MRI slice

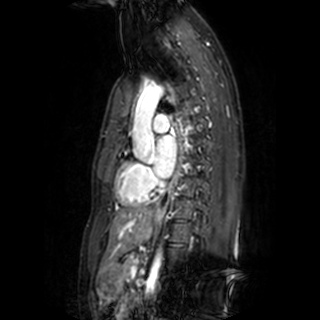

Left atrium — 154 135 176 177.